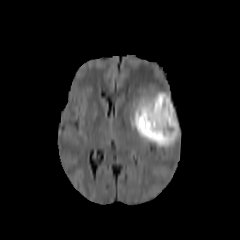
FLAIR MR image.
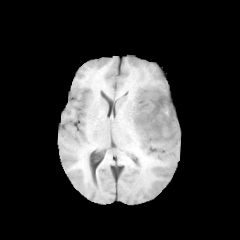
T1-weighted MR of the same slice.
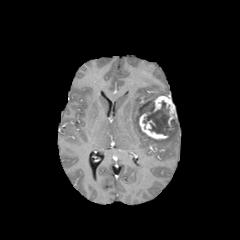
Same slice, post-contrast T1-weighted magnetic resonance.
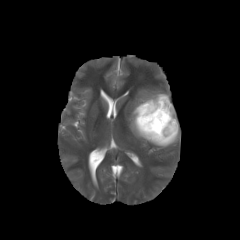
T2-weighted MR.
Head
• enhancing tumor: 153,95,176,129; 139,111,168,139
• non-enhancing tumor core: 140,99,176,135
• edema: 127,92,179,148